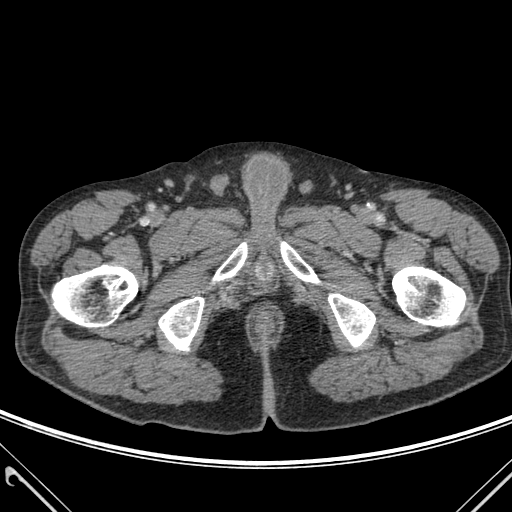
Computed tomography
Bone — 52, 265, 137, 326; 213, 243, 247, 280; 328, 294, 375, 346; 158, 297, 203, 350; 281, 242, 319, 283; 392, 266, 465, 326.